Head. 240x240.
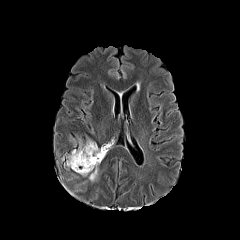
FLAIR magnetic resonance.
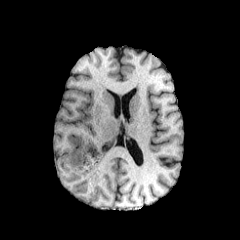
T1-weighted MR of the same slice.
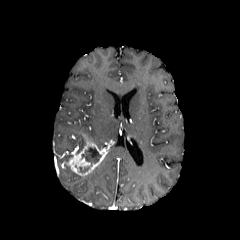
Post-contrast T1-weighted magnetic resonance.
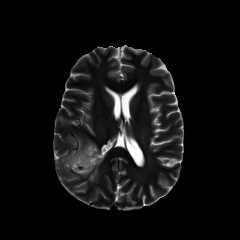
Same slice, T2-weighted MR image.
enhancing_tumor:
  - [x1=83, y1=149, x2=105, y2=175]
  - [x1=67, y1=140, x2=98, y2=173]
edema:
  - [x1=89, y1=168, x2=97, y2=181]
non-enhancing_tumor_core:
  - [x1=77, y1=167, x2=89, y2=175]
  - [x1=81, y1=146, x2=101, y2=167]